Brain; Slice 93/155
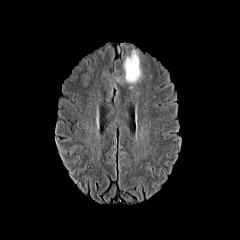
FLAIR MRI.
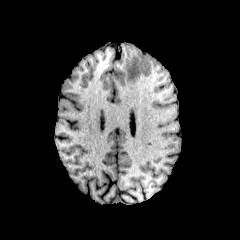
Same slice, T1-weighted MRI.
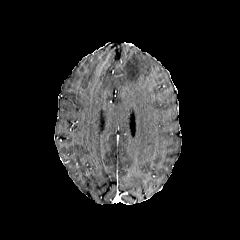
Post-contrast T1-weighted MR.
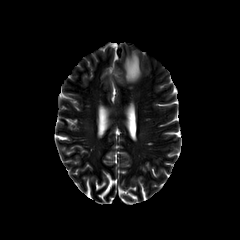
T2-weighted MRI.
Annotated regions:
• edema: left=123, top=49, right=142, bottom=82